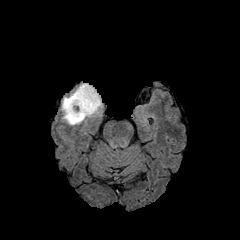
FLAIR MR.
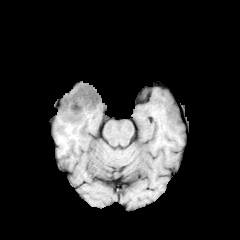
T1-weighted magnetic resonance.
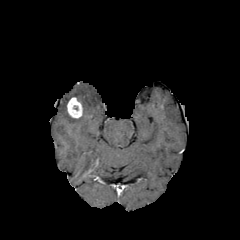
Post-contrast T1-weighted magnetic resonance of the same slice.
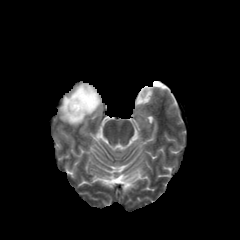
T2-weighted MRI.
Head | 240x240 px
The edema appears at left=60, top=83, right=102, bottom=125. The enhancing tumor is located at left=67, top=97, right=85, bottom=120.